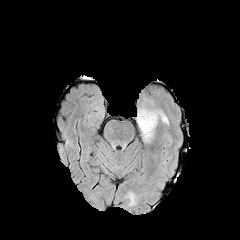
FLAIR MR image.
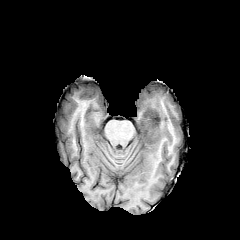
T1-weighted magnetic resonance of the same slice.
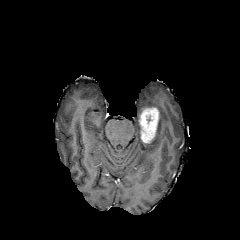
Post-contrast T1-weighted MR image of the same slice.
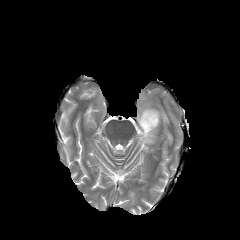
Same slice, T2-weighted MR image.
240x240. Brain.
The enhancing tumor is located at (x1=139, y1=108, x2=158, y2=142). 2 edema regions are located at (x1=159, y1=112, x2=168, y2=124), (x1=136, y1=109, x2=144, y2=130).